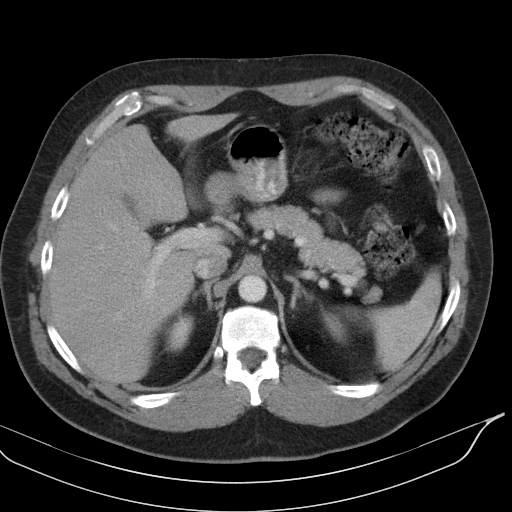
CT image | 512x512
spleen:
  - (366,271,440,368)